Head | Slice 78/155
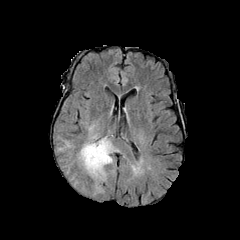
FLAIR MR.
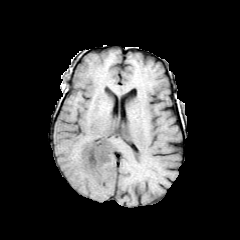
Same slice, T1-weighted MRI.
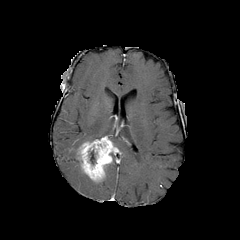
Post-contrast T1-weighted MR of the same slice.
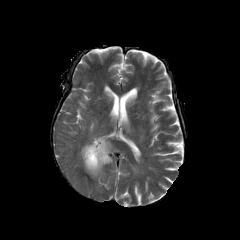
T2-weighted MR image of the same slice.
<segmentation>
  <non-enhancing_tumor_core>[90,150,95,163]</non-enhancing_tumor_core>
  <enhancing_tumor>[76,137,116,182]</enhancing_tumor>
  <edema>[92,152,116,196], [83,119,102,141]</edema>
</segmentation>